Image width 240 mm. Slice index 49.
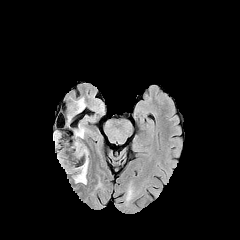
FLAIR MR.
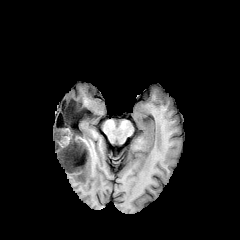
T1-weighted magnetic resonance.
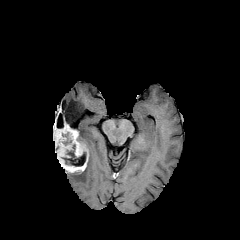
Post-contrast T1-weighted magnetic resonance.
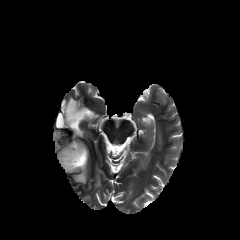
T2-weighted MRI.
edema:
  - [67,97,85,115]
  - [72,122,87,141]
  - [72,161,89,184]
non-enhancing_tumor_core:
  - [62,104,79,126]
  - [64,150,87,166]
  - [55,127,73,147]
enhancing_tumor:
  - [53,123,86,172]